Field of view 400 mm wide, 0.70 mm slice spacing. CT scan slice. Slice 424 of 654. 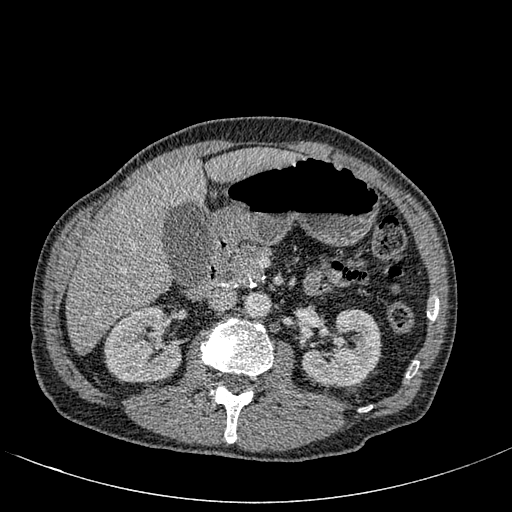 {
  "liver": [
    "box=[67, 147, 297, 353]"
  ],
  "kidney": [
    "box=[300, 308, 380, 386]",
    "box=[104, 307, 181, 381]"
  ]
}